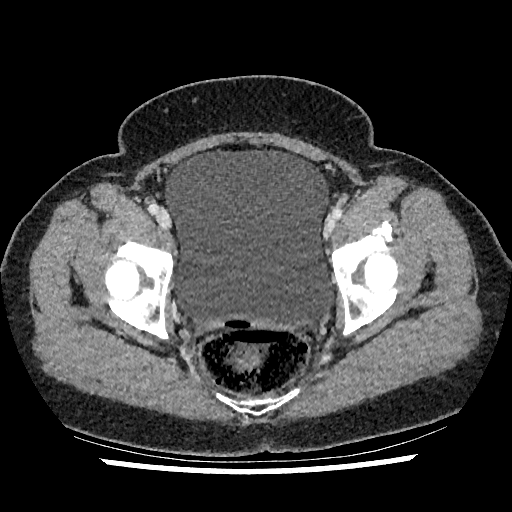

CT
- urinary bladder: [x1=165, y1=150, x2=333, y2=329]